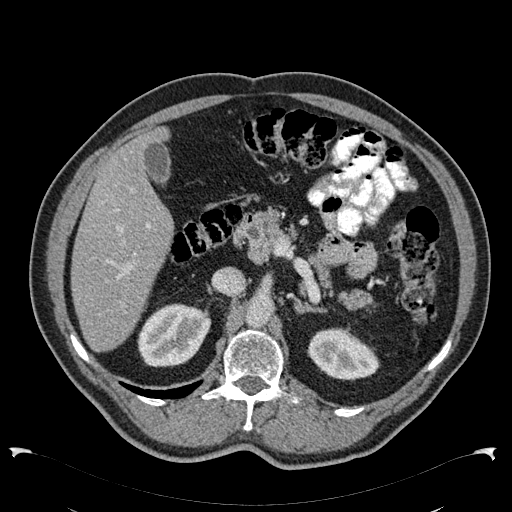
CT image.

<segmentation>
  <liver>rect(72, 126, 173, 351)</liver>
  <kidney>rect(138, 304, 210, 366); rect(308, 328, 378, 379)</kidney>
</segmentation>